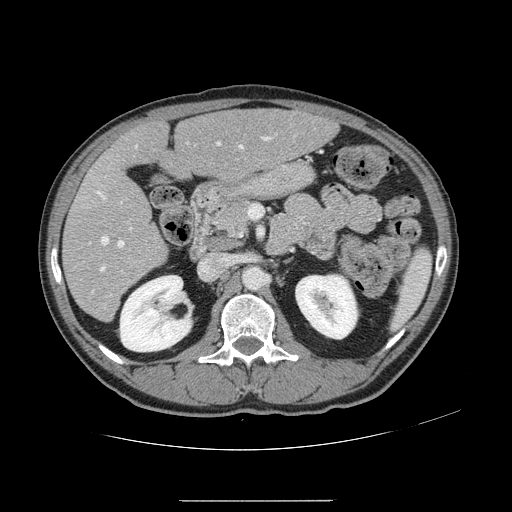
CT image
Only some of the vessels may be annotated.
Hepatic vessel at 130 228 131 229, 239 145 243 148, 100 267 104 271, 121 201 122 202, 217 142 219 144, 96 190 104 198, 261 137 270 139, 136 145 137 147, 118 240 123 246, 101 236 108 244.